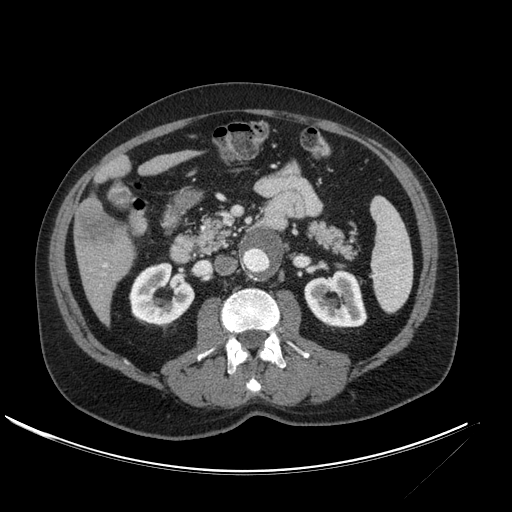

CT, Abdomen
3 liver regions appear at [x1=139, y1=150, x2=202, y2=175], [x1=75, y1=231, x2=134, y2=325], [x1=94, y1=155, x2=131, y2=183]. 2 kidney regions appear at [x1=305, y1=271, x2=365, y2=326], [x1=130, y1=264, x2=193, y2=323]. The hepatic lesion lies within [x1=74, y1=197, x2=127, y2=250].